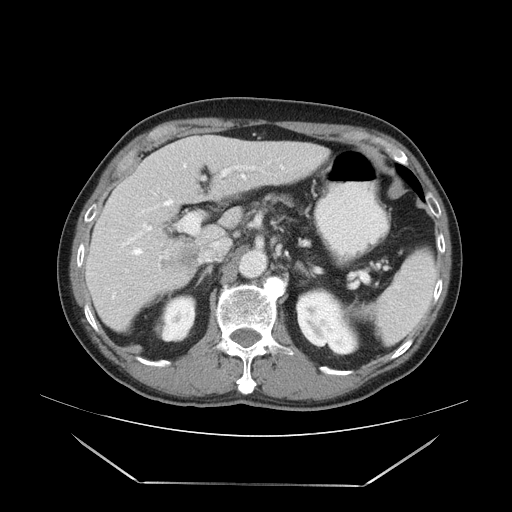
CT
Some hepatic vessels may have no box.
4 hepatic vessel regions appear at region(122, 232, 141, 245); region(220, 165, 257, 178); region(199, 254, 211, 261); region(147, 227, 150, 229). The liver tumor is bounded by region(153, 236, 200, 274).